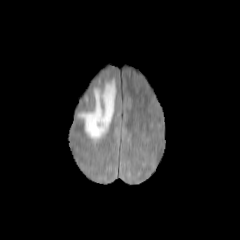
FLAIR MR image.
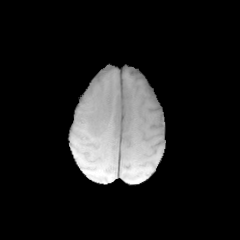
Same slice, T1-weighted MR image.
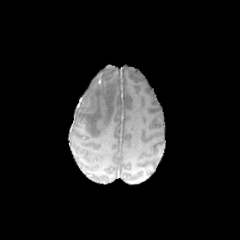
Post-contrast T1-weighted MRI.
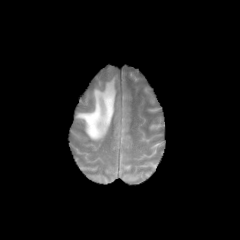
T2-weighted MR image of the same slice.
240x240, Head
Annotated regions:
• edema: box=[77, 79, 115, 142]